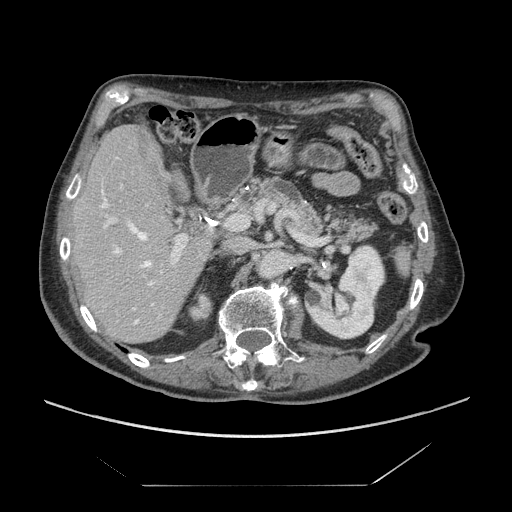
Abdomen; 512x512 px; CT slice
Segmented structures:
• pancreas: rect(216, 173, 382, 245)